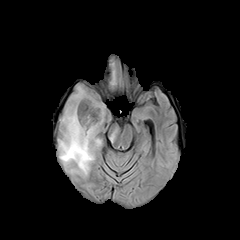
FLAIR MR image.
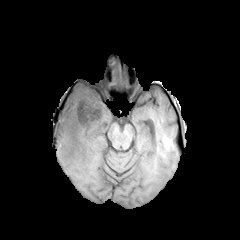
T1-weighted MR.
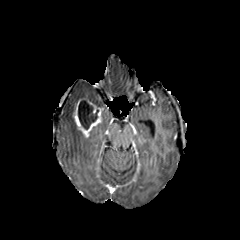
Post-contrast T1-weighted magnetic resonance.
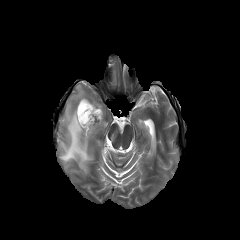
Same slice, T2-weighted magnetic resonance.
Brain
<segmentation>
  <edema>rect(58, 86, 107, 175)</edema>
  <non-enhancing_tumor_core>rect(74, 98, 103, 129)</non-enhancing_tumor_core>
  <enhancing_tumor>rect(72, 105, 101, 137)</enhancing_tumor>
</segmentation>